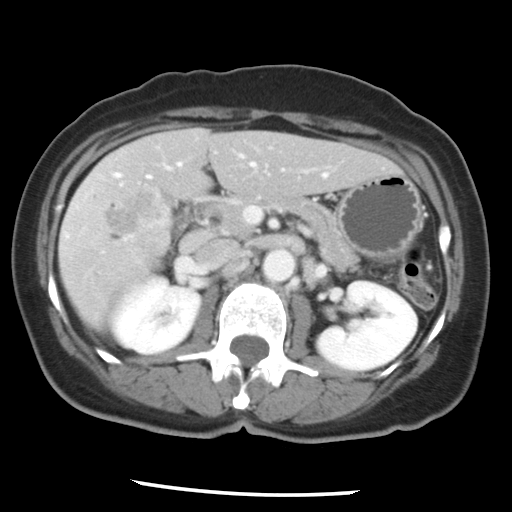
CT image

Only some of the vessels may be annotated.
Annotated regions:
• hepatic vessel: (114, 173, 119, 176), (148, 175, 149, 177), (324, 173, 325, 174), (243, 206, 260, 222), (252, 162, 253, 165)
• liver tumor: (97, 186, 164, 250)